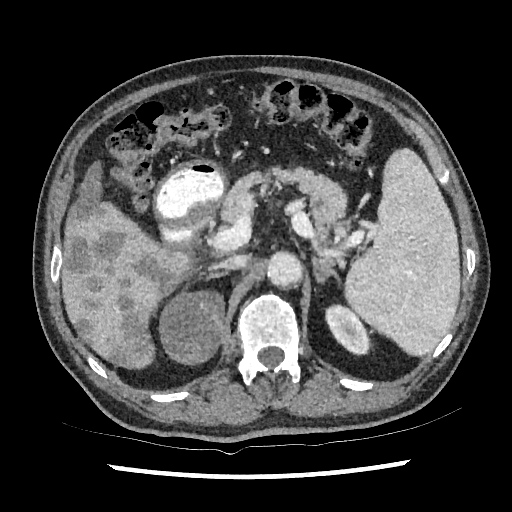

Computed tomography. Liver.

The kidney lies within 326,305,368,353. 8 focal liver lesion regions appear at 74,318,95,344; 80,296,104,313; 104,295,153,367; 132,253,178,294; 64,236,105,293; 67,162,108,224; 116,273,132,289; 92,231,127,276. The liver appears at 61,186,196,359.